FLAIR MR image.
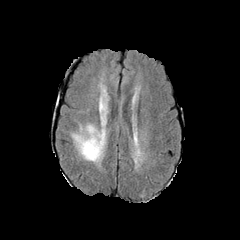
T1-weighted MR image.
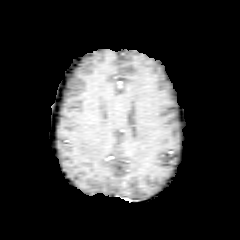
Post-contrast T1-weighted MR.
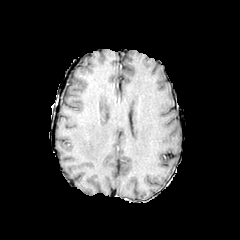
T2-weighted MRI.
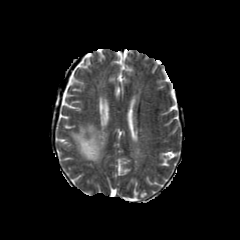
Head
edema:
  - x1=72 y1=125 x2=105 y2=161